Field of view 450 mm wide, 2.50 mm slice spacing, CT scan slice
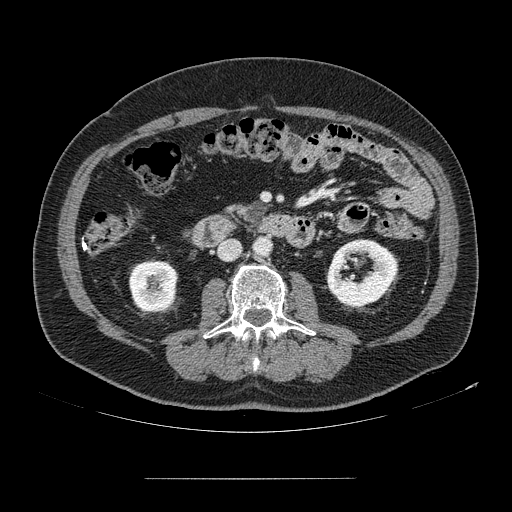

* pancreatic tumor: box(246, 202, 264, 226)
* pancreas: box(222, 200, 267, 232)